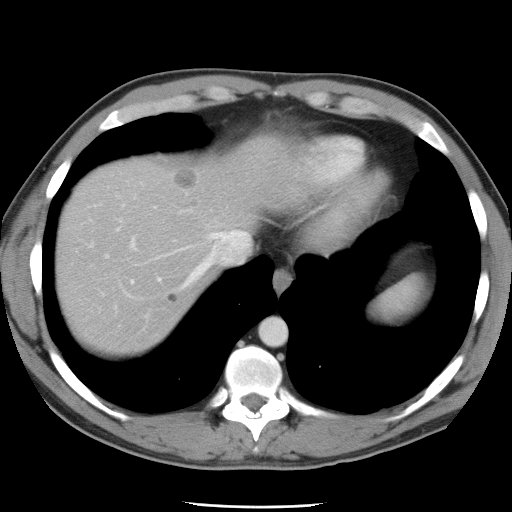

512x512 px | CT slice
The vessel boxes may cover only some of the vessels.
Hepatic vessel = {"x1": 131, "y1": 280, "x2": 133, "y2": 282}, {"x1": 178, "y1": 209, "x2": 192, "y2": 213}, {"x1": 130, "y1": 238, "x2": 135, "y2": 249}, {"x1": 157, "y1": 278, "x2": 160, "y2": 280}, {"x1": 178, "y1": 225, "x2": 249, "y2": 289}.